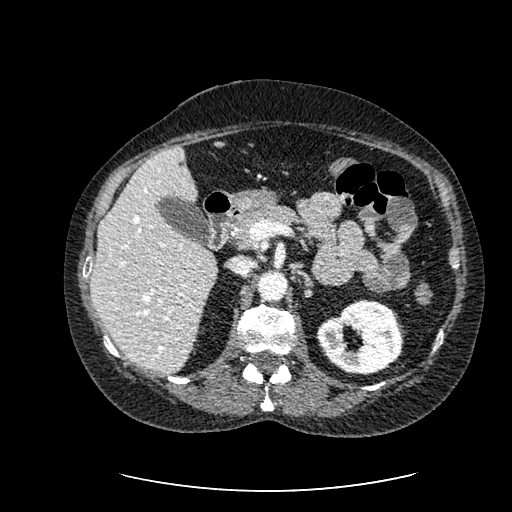 512x512 | CT image
• liver: rect(213, 139, 226, 149); rect(91, 146, 216, 372)
• kidney: rect(318, 301, 402, 373)